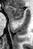
Magnetic resonance. Hippocampus. 33x49 px. <segmentation>
  <anterior_hippocampus><box>7,6,23,19</box></anterior_hippocampus>
</segmentation>